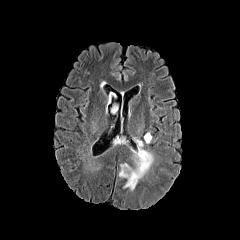
FLAIR magnetic resonance.
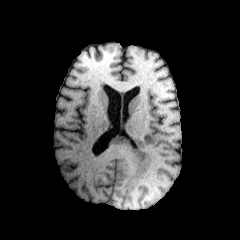
T1-weighted MR of the same slice.
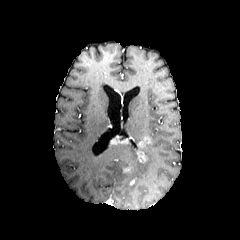
Same slice, post-contrast T1-weighted MR.
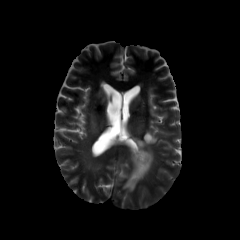
T2-weighted MRI.
<segmentation>
  <enhancing_tumor>[135, 136, 150, 163], [109, 135, 130, 145]</enhancing_tumor>
  <edema>[118, 147, 153, 191], [143, 130, 157, 144]</edema>
</segmentation>